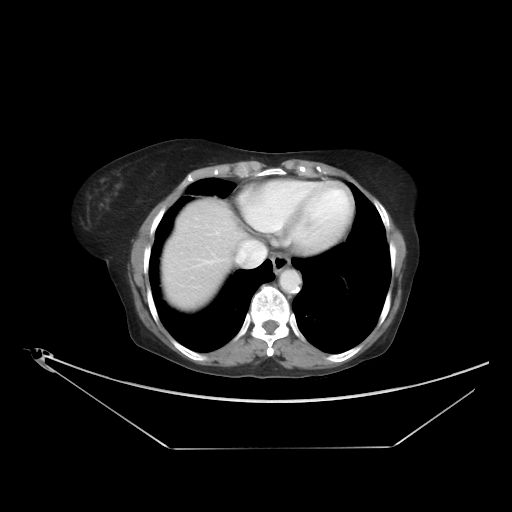
Computed tomography
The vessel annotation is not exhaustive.
The hepatic vessel is located at bbox=[245, 244, 253, 249].